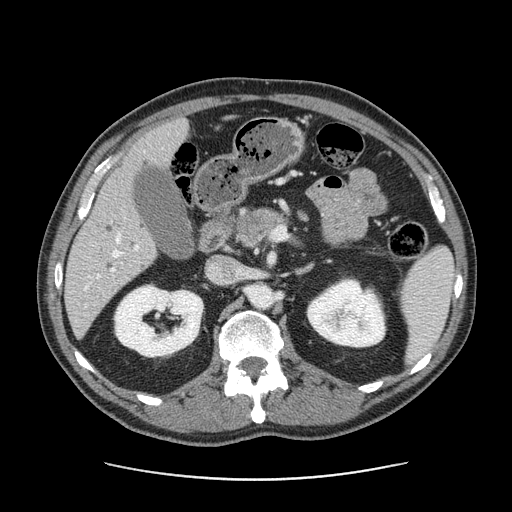

512x512. CT slice.
pancreas: bbox(231, 208, 286, 246) | pancreatic tumor: bbox(237, 213, 274, 238)